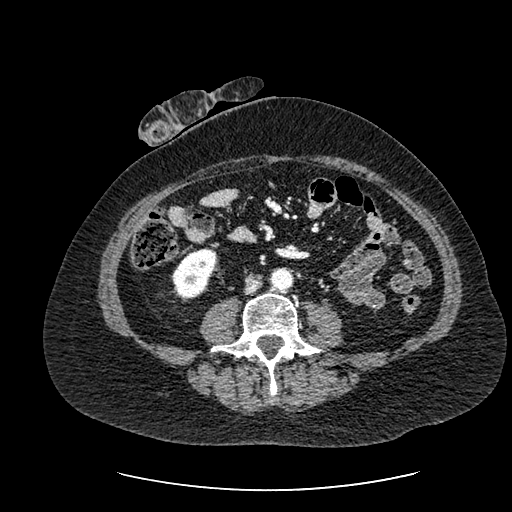 CT scan slice | Abdomen

Kidney — 173:249:215:297.